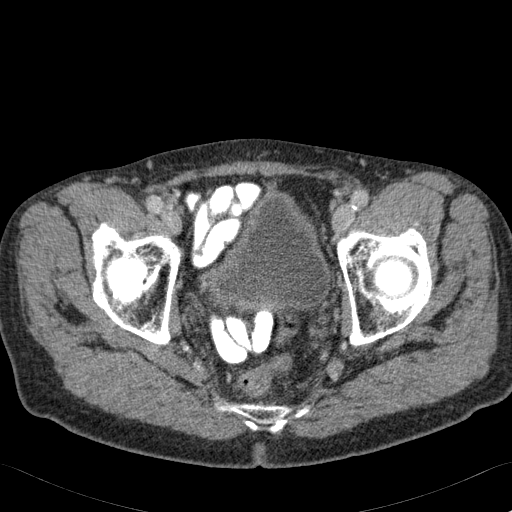 512x512, CT image
urinary bladder: <box>200,197,331,310</box>